CT image

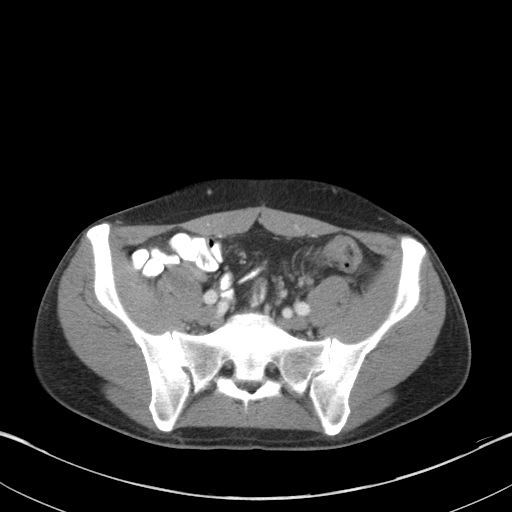
colon_tumor:
  - bbox(325, 235, 362, 272)